Field of view 335x335 mm, Computed tomography, Image size 512x512, Thorax
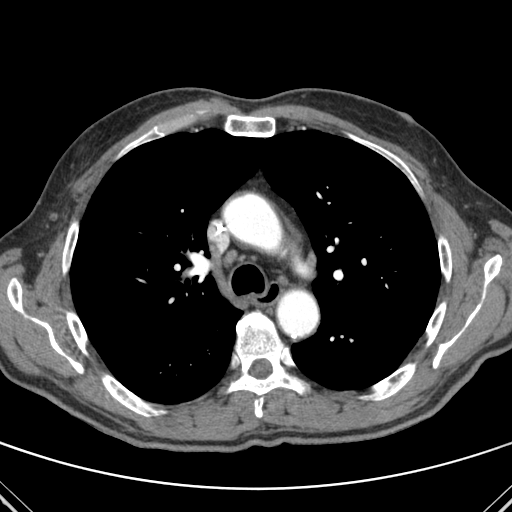

Bone = (left=102, top=375, right=164, bottom=416), (left=120, top=131, right=151, bottom=154), (left=438, top=236, right=451, bottom=281), (left=7, top=278, right=83, bottom=373), (left=482, top=255, right=501, bottom=297), (left=426, top=302, right=445, bottom=346), (left=225, top=115, right=274, bottom=136), (left=62, top=222, right=78, bottom=273), (left=66, top=312, right=87, bottom=354), (left=227, top=312, right=306, bottom=417), (left=351, top=135, right=415, bottom=180), (left=363, top=363, right=415, bottom=400), (left=433, top=303, right=481, bottom=368).
Lung = (left=70, top=129, right=440, bottom=403).